CT, Abdomen, Slice 432 of 845, Field of view 472x472 mm
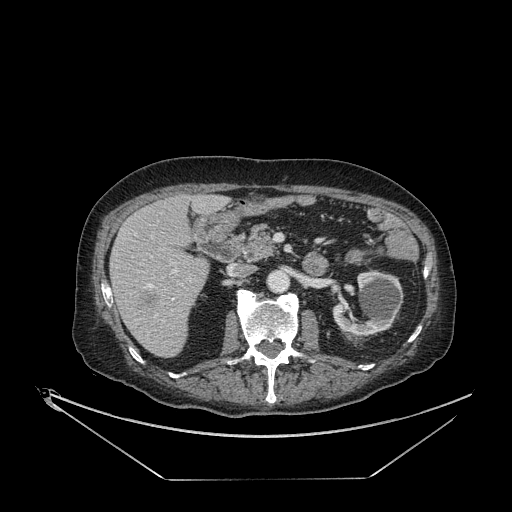
Focal liver lesion: l=139, t=291, r=159, b=310.
Liver: l=110, t=193, r=230, b=357.
Kidney: l=321, t=278, r=399, b=335; l=357, t=271, r=402, b=295; l=344, t=285, r=353, b=293.